Head; Image size 240x240
FLAIR MR image.
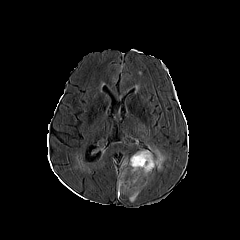
T1-weighted magnetic resonance.
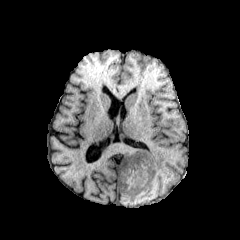
Post-contrast T1-weighted MR image.
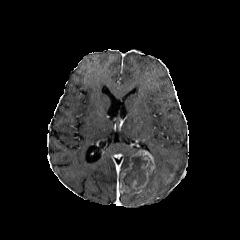
T2-weighted MR.
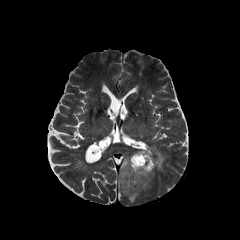
The enhancing tumor is at [x1=120, y1=149, x2=156, y2=195]. 2 non-enhancing tumor core regions are located at [x1=142, y1=173, x2=155, y2=191], [x1=122, y1=156, x2=151, y2=191]. 2 edema regions are bounded by [x1=146, y1=144, x2=167, y2=171], [x1=129, y1=194, x2=138, y2=202].